CT image 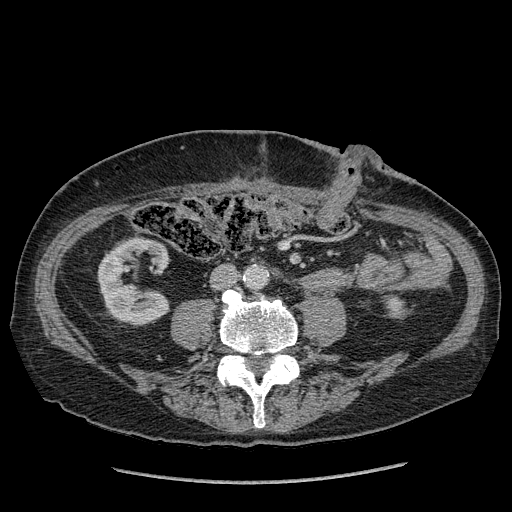
kidney: rect(386, 297, 403, 317); rect(98, 238, 168, 324)